FLAIR MR image.
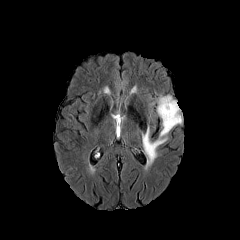
T1-weighted magnetic resonance.
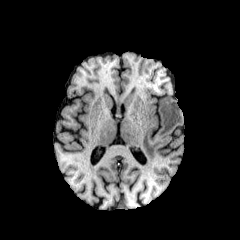
Post-contrast T1-weighted MR.
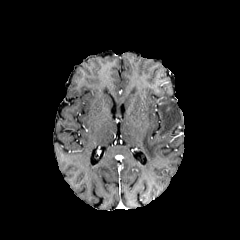
T2-weighted MR image.
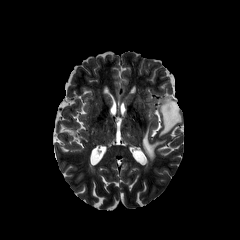
240x240
Edema — rect(142, 95, 183, 166).